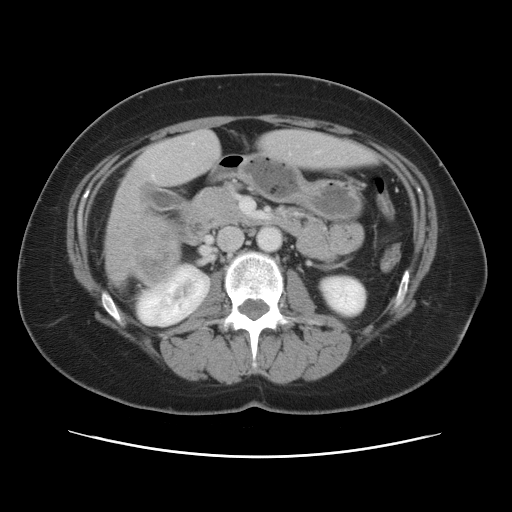 Computed tomography, Liver

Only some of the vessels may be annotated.
liver tumor: 127 222 176 283